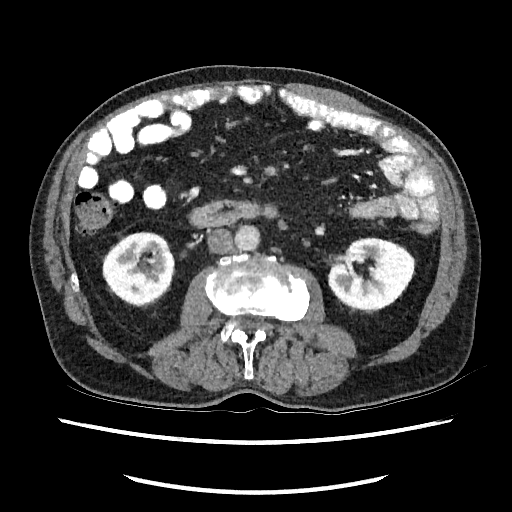 Abdomen | CT
Annotated regions:
* kidney: [103, 232, 174, 306], [328, 238, 414, 312]